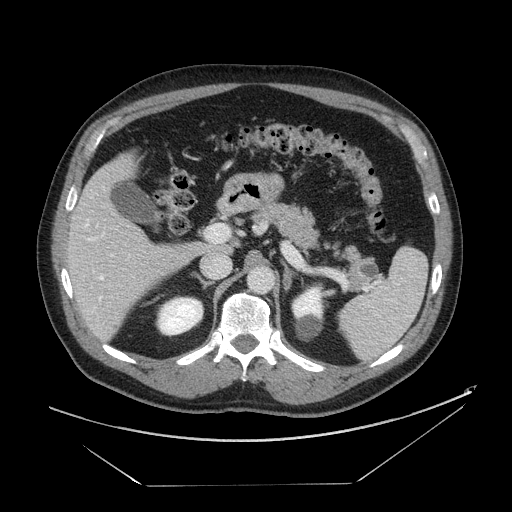
CT. The pancreas appears at x1=252 y1=202 x2=376 y2=289. The pancreatic tumor lies within x1=357 y1=261 x2=379 y2=279.